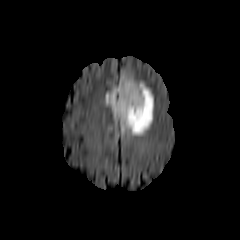
FLAIR MRI.
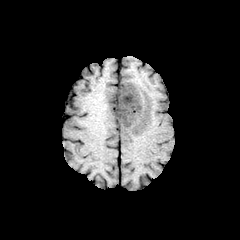
Same slice, T1-weighted MRI.
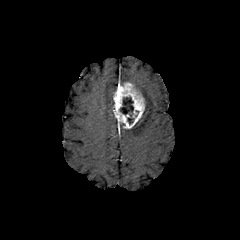
Post-contrast T1-weighted MR.
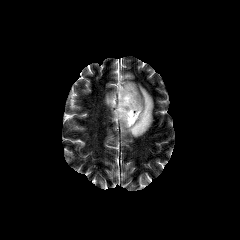
T2-weighted MR image.
Head, 240x240
{
  "non-enhancing_tumor_core": [
    "120 97 134 124"
  ],
  "edema": [
    "105 88 115 112",
    "120 71 154 136"
  ],
  "enhancing_tumor": [
    "111 80 144 128"
  ]
}